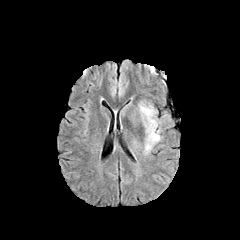
FLAIR magnetic resonance.
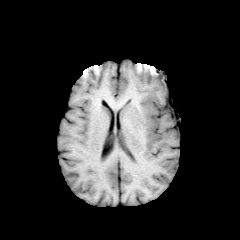
Same slice, T1-weighted MR image.
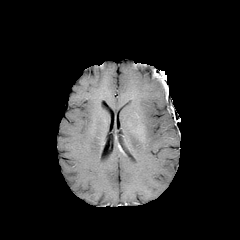
Same slice, post-contrast T1-weighted MRI.
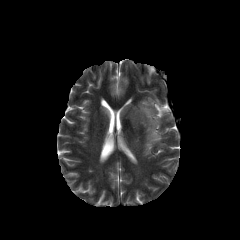
T2-weighted MRI.
Head
edema: x1=137 y1=101 x2=161 y2=155